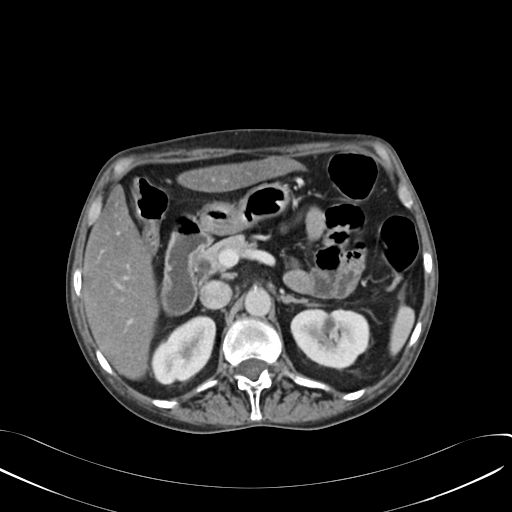

CT | 512x512

kidney: box=[292, 310, 367, 366]; box=[153, 318, 214, 383] | liver: box=[84, 185, 156, 376]; box=[180, 156, 303, 192]